FLAIR MR.
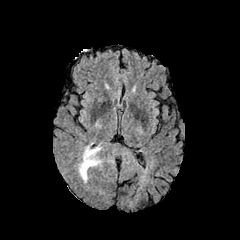
T1-weighted MR image.
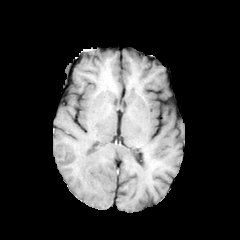
Post-contrast T1-weighted MR.
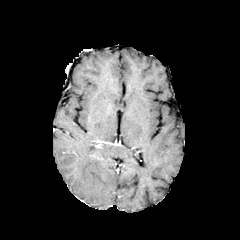
T2-weighted MR.
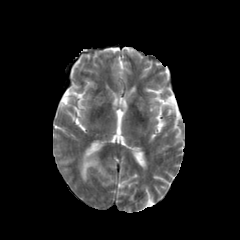
240x240 px.
<segmentation>
  <edema>box(80, 148, 100, 180)</edema>
</segmentation>